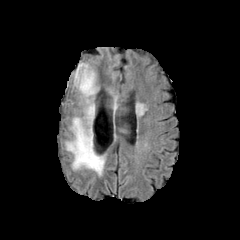
FLAIR magnetic resonance.
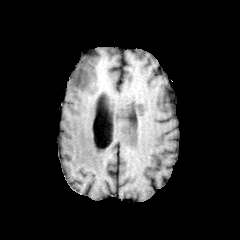
Same slice, T1-weighted magnetic resonance.
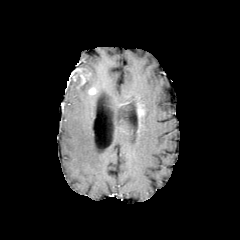
Same slice, post-contrast T1-weighted MRI.
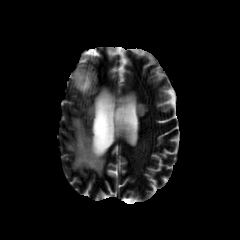
T2-weighted MR.
Edema: bounding box [65,63,105,176], [111,96,121,113].
Non-enhancing tumor core: bounding box [68,72,80,87].
Enhancing tumor: bounding box [74,68,85,85].